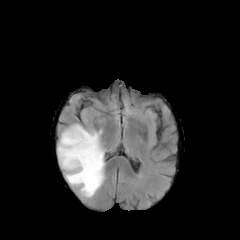
FLAIR MR.
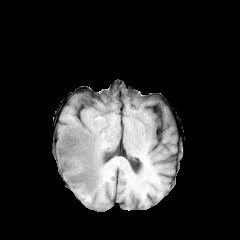
T1-weighted magnetic resonance.
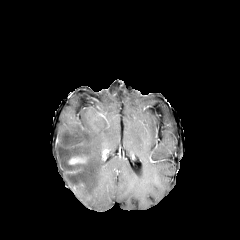
Post-contrast T1-weighted MR of the same slice.
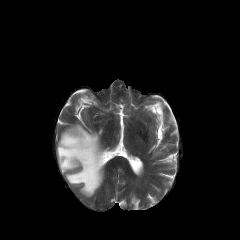
Same slice, T2-weighted MR.
Enhancing tumor: (68,155,87,165).
Edema: (57,124,104,197).